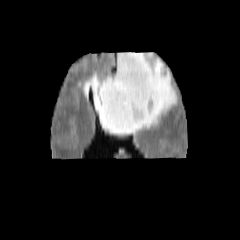
FLAIR MRI.
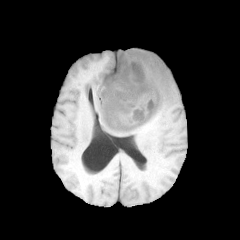
Same slice, T1-weighted MR image.
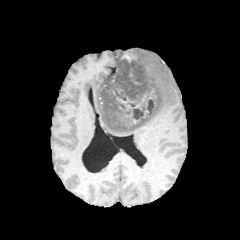
Post-contrast T1-weighted magnetic resonance.
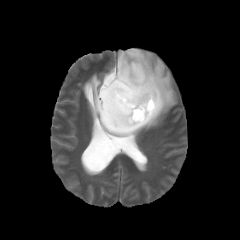
T2-weighted magnetic resonance.
The non-enhancing tumor core is bounded by bbox=[107, 49, 157, 130]. The edema lies within bbox=[90, 48, 177, 135].